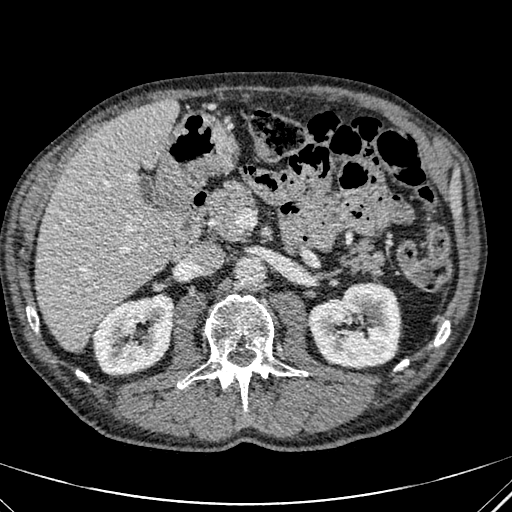

512x512 | CT image

Liver: bounding box [35,99,177,351].
Kidney: bounding box [94,295,172,374], [310,284,399,366].